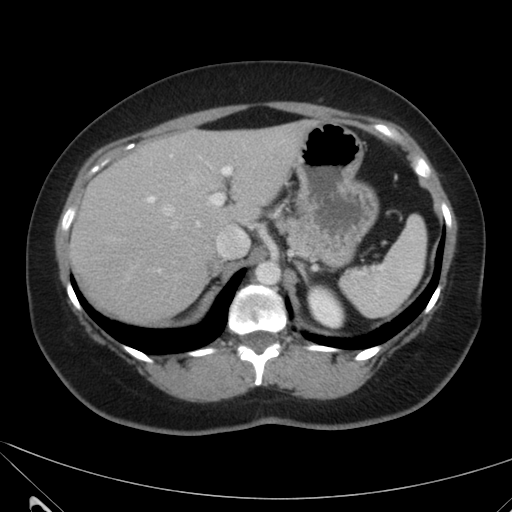 CT slice
The liver appears at 68 121 318 322. The kidney is located at 310 290 340 326.